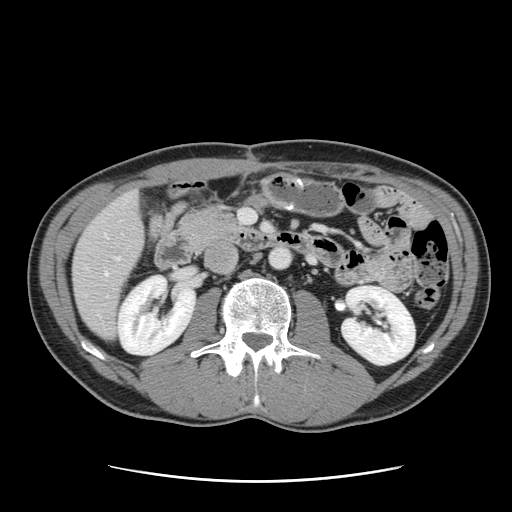
Abdomen | CT slice

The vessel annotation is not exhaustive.
<segmentation>
  <hepatic_vessel>(x1=105, y1=234, x2=107, y2=237), (x1=114, y1=257, x2=119, y2=259), (x1=105, y1=272, x2=107, y2=274)</hepatic_vessel>
</segmentation>